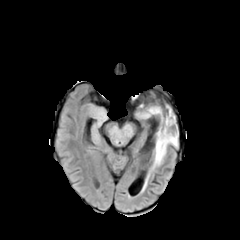
FLAIR magnetic resonance.
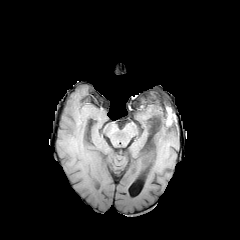
T1-weighted MR image of the same slice.
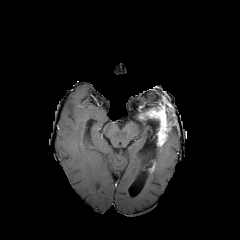
Post-contrast T1-weighted MR image.
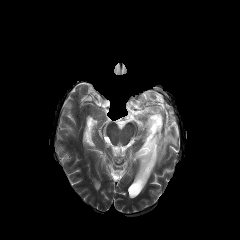
T2-weighted magnetic resonance.
Brain
Annotated regions:
* non-enhancing tumor core: bbox=[137, 102, 159, 117]
* enhancing tumor: bbox=[139, 100, 176, 147]
* edema: bbox=[151, 128, 178, 168]